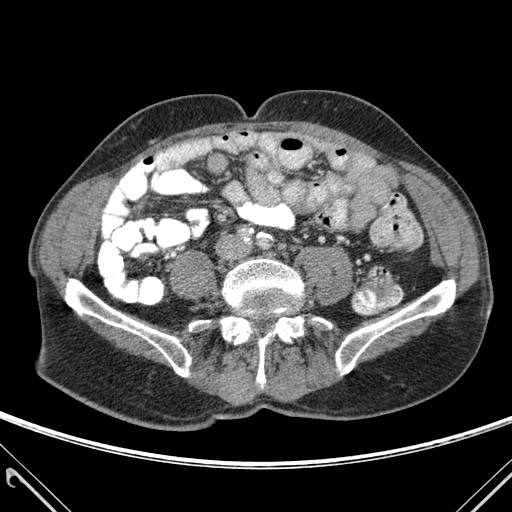 CT image

<segmentation>
  <bone><box>223,259,303,383</box>, <box>336,280,455,374</box>, <box>221,316,251,344</box>, <box>65,279,190,376</box>, <box>189,320,209,330</box>, <box>313,317,331,327</box></bone>
</segmentation>